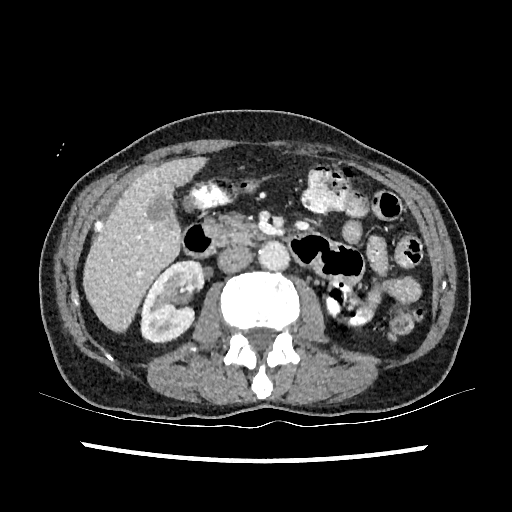 Computed tomography
Findings:
• kidney: rect(141, 260, 203, 341)
• liver: rect(86, 157, 205, 329)
• liver lesion: rect(147, 194, 171, 221)